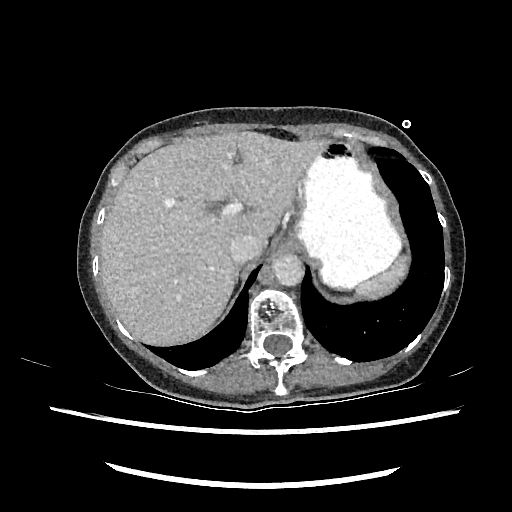
Abdomen. CT slice.

- liver: <bbox>101, 132, 328, 343</bbox>